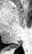
Magnetic resonance
{"posterior_hippocampus": ["rect(7, 43, 18, 48)"]}